FLAIR MR image.
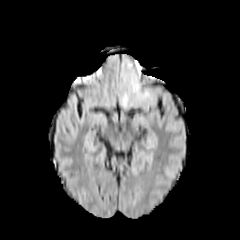
T1-weighted MR image.
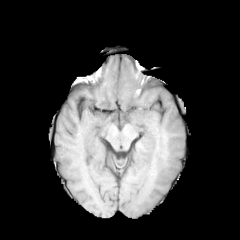
Post-contrast T1-weighted MR.
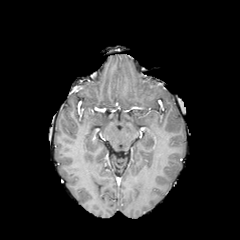
T2-weighted MR.
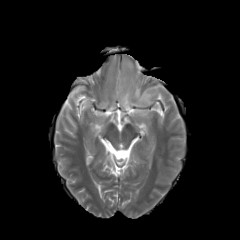
The edema is at {"x1": 122, "y1": 92, "x2": 152, "y2": 107}.